FLAIR MRI.
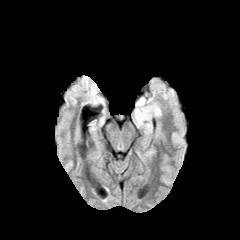
T1-weighted magnetic resonance.
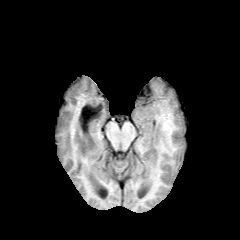
Post-contrast T1-weighted MR.
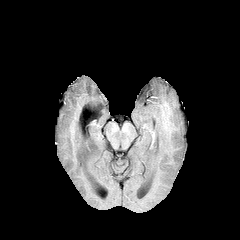
T2-weighted MR image.
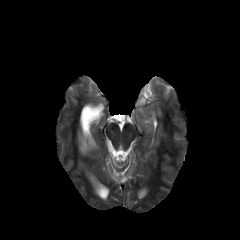
240x240
{
  "edema": [
    "box=[150, 106, 162, 117]",
    "box=[135, 97, 151, 107]"
  ]
}